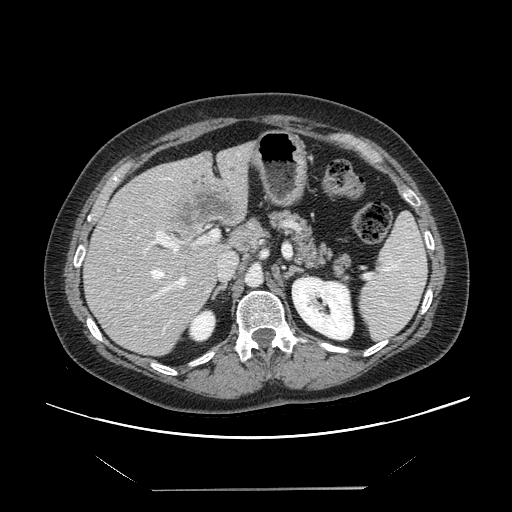

Liver. Computed tomography.
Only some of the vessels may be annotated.
5 hepatic vessel regions appear at (left=142, top=228, right=183, bottom=254), (left=192, top=229, right=219, bottom=246), (left=150, top=268, right=165, bottom=280), (left=148, top=275, right=186, bottom=299), (left=218, top=252, right=236, bottom=278). The liver tumor lies within (left=168, top=184, right=240, bottom=239).